FLAIR MRI.
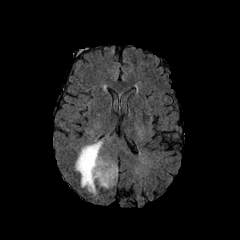
T1-weighted MRI.
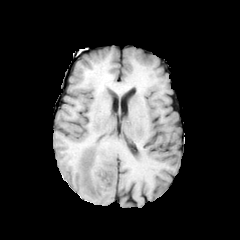
Post-contrast T1-weighted MR.
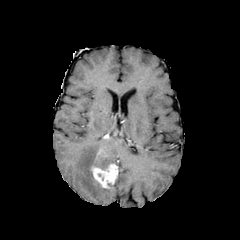
T2-weighted MR image.
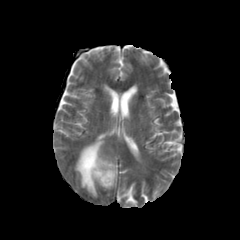
Edema: bounding box <box>75,141,108,195</box>.
Enhancing tumor: bounding box <box>90,161,117,188</box>.